Slice 86 of 155. 240x240 px.
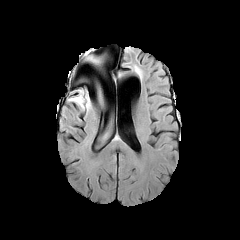
FLAIR MR image.
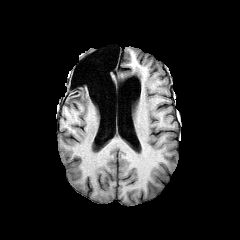
T1-weighted magnetic resonance of the same slice.
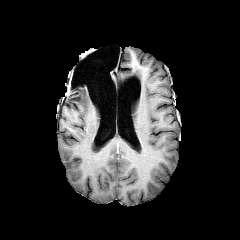
Post-contrast T1-weighted magnetic resonance of the same slice.
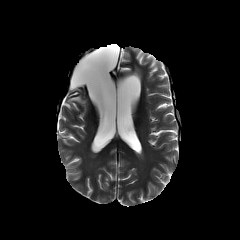
T2-weighted MR image of the same slice.
<segmentation>
  <edema>left=89, top=56, right=100, bottom=63; left=70, top=90, right=91, bottom=112</edema>
</segmentation>